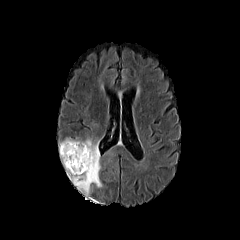
FLAIR MR image.
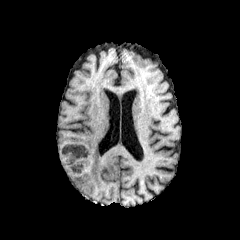
T1-weighted MR.
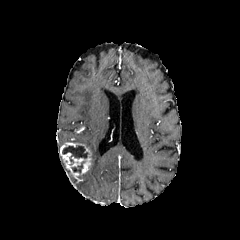
Post-contrast T1-weighted MRI.
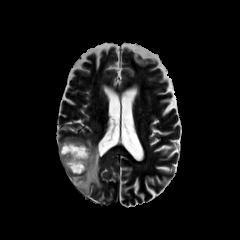
Same slice, T2-weighted magnetic resonance.
The edema is at rect(60, 136, 102, 195). The enhancing tumor lies within rect(60, 142, 92, 176). 2 non-enhancing tumor core regions appear at rect(62, 145, 88, 158); rect(71, 161, 84, 173).